FLAIR MR.
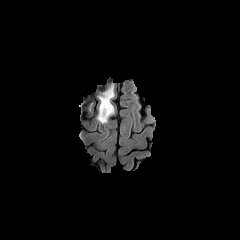
T1-weighted magnetic resonance.
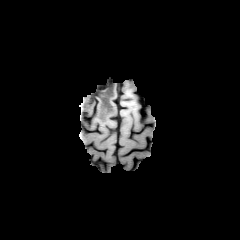
Post-contrast T1-weighted magnetic resonance.
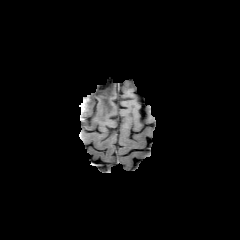
T2-weighted magnetic resonance.
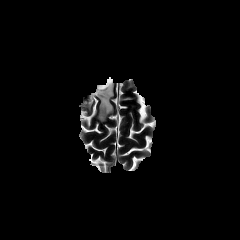
Brain
The edema lies within (x1=97, y1=84, x2=114, y2=123).